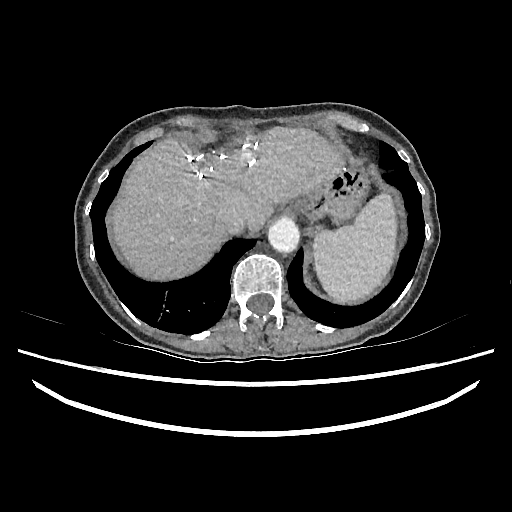
CT slice

Liver: bounding box [113,127,340,279].